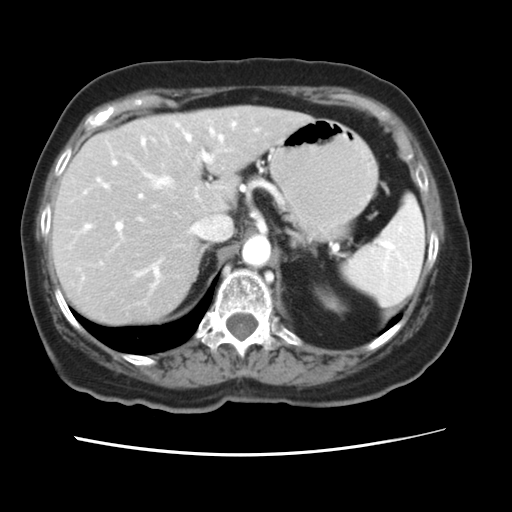 CT; Abdomen

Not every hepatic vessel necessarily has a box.
Largest 15 of 19 hepatic vessel regions = 217:136:223:140, 200:153:213:162, 96:178:108:187, 254:129:258:131, 210:128:215:135, 182:131:190:141, 142:171:171:188, 116:222:122:239, 141:137:144:145, 136:263:160:289, 79:224:91:232, 112:161:116:164, 231:122:235:127, 139:195:142:197, 195:188:198:198.